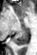

MR image
2 posterior hippocampus regions are bounded by (left=14, top=30, right=27, bottom=45), (left=26, top=27, right=27, bottom=28).